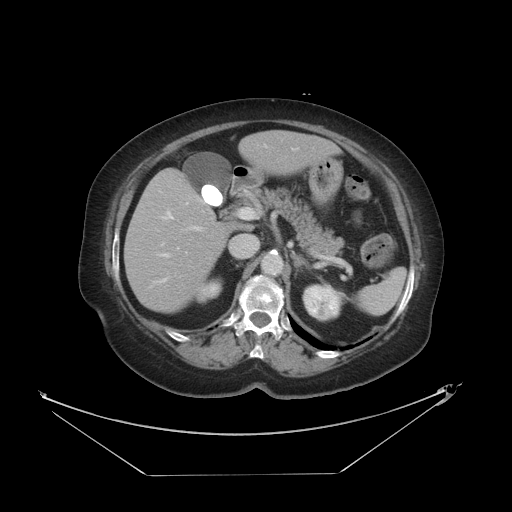
Liver, Computed tomography
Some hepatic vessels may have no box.
Hepatic vessel: bounding box [239, 208, 255, 218], [187, 226, 202, 230].